Abdomen. CT.
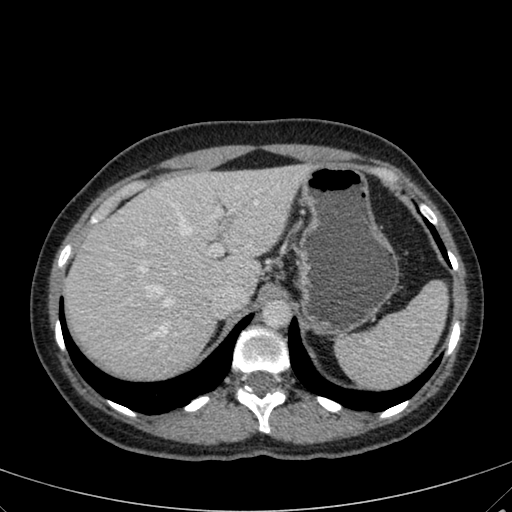
liver: (64,164,316,378)